320x320; MRI; Slice index 56

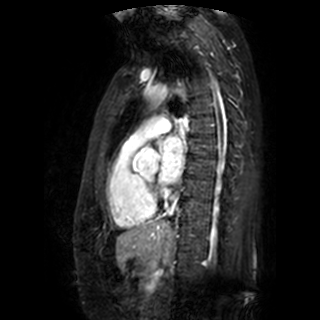

left_atrium:
  - region(160, 137, 183, 183)